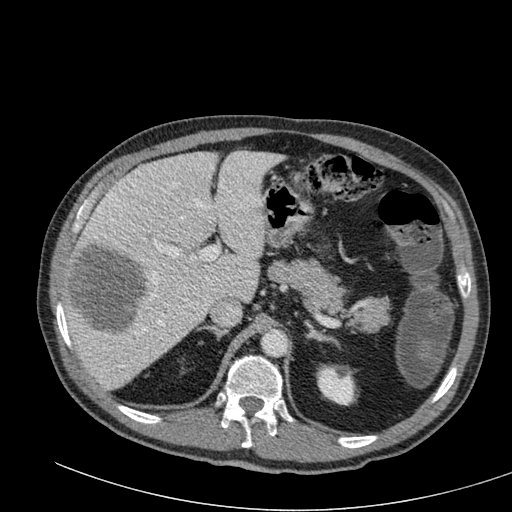 CT image
Findings:
* kidney: (318,368,353,404)
* focal liver lesion: (69,242,144,332)
* liver: (62,151,284,390)